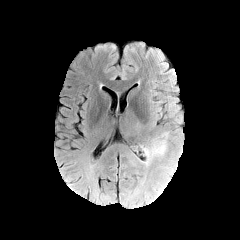
FLAIR magnetic resonance.
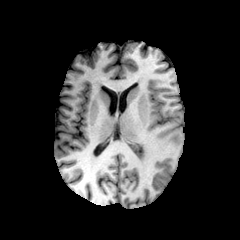
T1-weighted MRI.
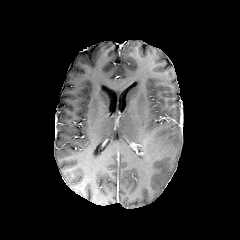
Post-contrast T1-weighted magnetic resonance.
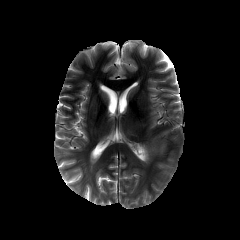
Same slice, T2-weighted magnetic resonance.
The edema appears at l=141, t=140, r=166, b=166.